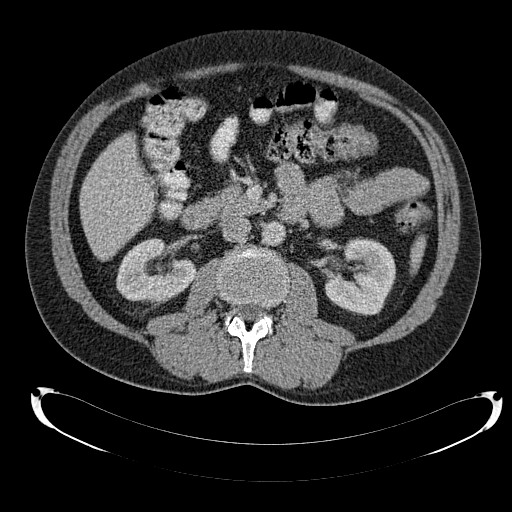
Liver; CT image

<segmentation>
  <kidney>(325,239,395,314), (117,239,195,300)</kidney>
  <liver>(80,135,153,259)</liver>
</segmentation>